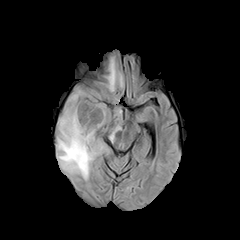
FLAIR MR image.
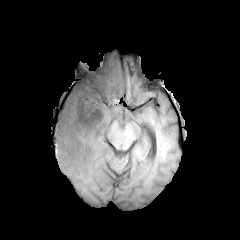
T1-weighted magnetic resonance.
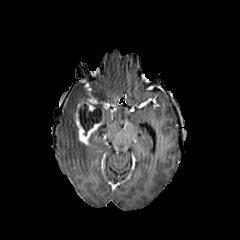
Post-contrast T1-weighted MRI of the same slice.
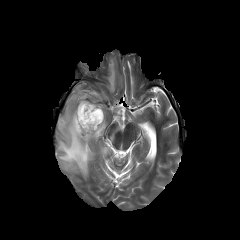
Same slice, T2-weighted MR image.
non-enhancing tumor core: [76,97,108,131] | edema: [57,91,111,179], [106,60,117,92] | enhancing tumor: [74,103,103,145], [84,100,96,111]